Abdomen. Computed tomography.

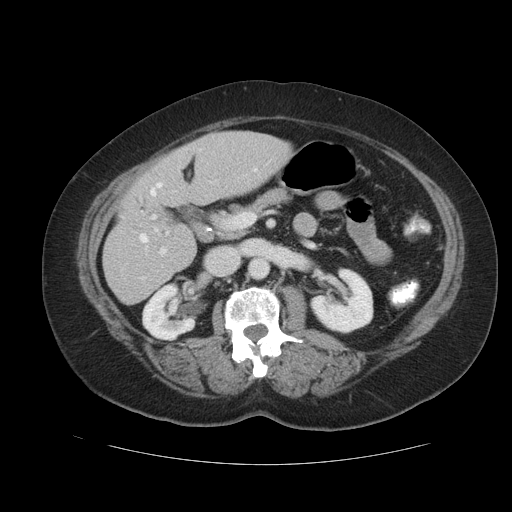 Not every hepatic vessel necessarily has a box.
7 hepatic vessel regions are located at <box>161,249,165,253</box>, <box>155,229,157,230</box>, <box>254,169,256,170</box>, <box>166,232,168,233</box>, <box>157,183,161,187</box>, <box>140,234,147,241</box>, <box>151,189,155,195</box>.